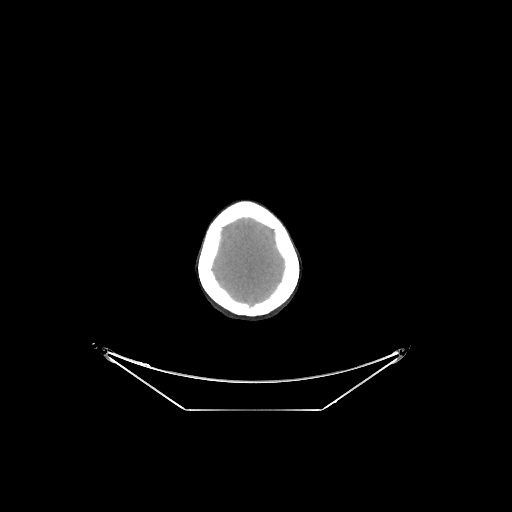
Brain; 512x512; CT scan slice
Brain: x1=211 y1=217 x2=285 y2=307.